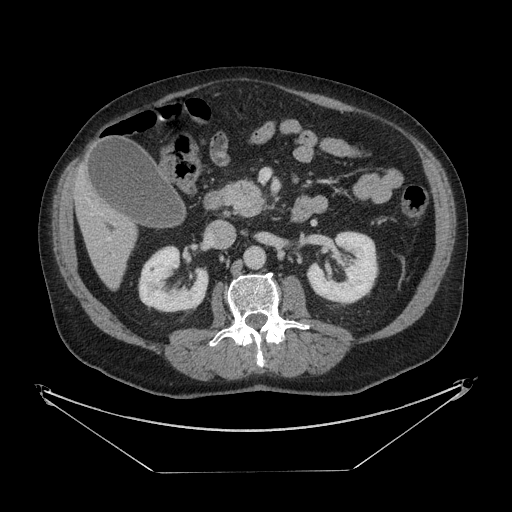

512x512 | CT
Pancreatic tumor: <bbox>238, 182, 258, 201</bbox>.
Pancreas: <bbox>235, 182, 262, 215</bbox>.